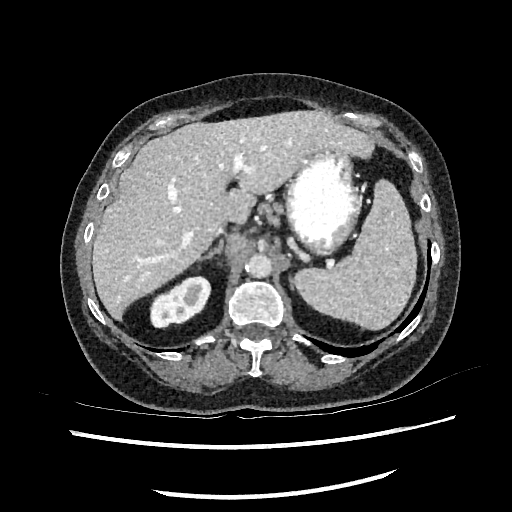

CT image
Annotated regions:
• kidney: box=[151, 277, 209, 326]
• liver: box=[92, 110, 374, 320]